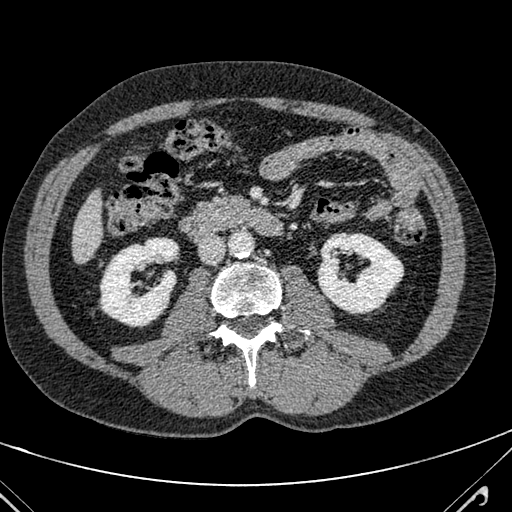

Liver | CT | Image size 512x512

Liver at 73:189:101:261.